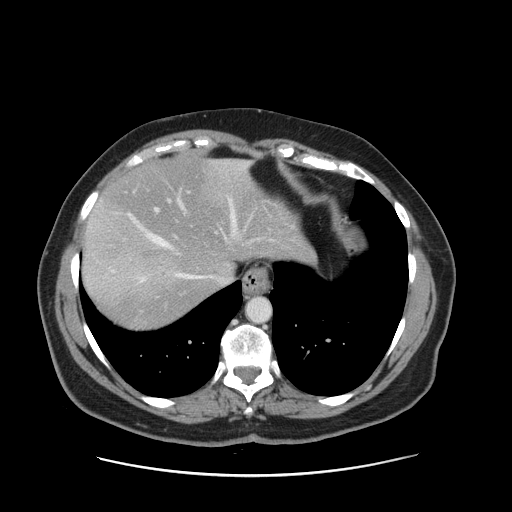
CT scan slice. Liver. Image size 512x512.

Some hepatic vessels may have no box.
Findings:
- hepatic vessel: (left=169, top=200, right=170, bottom=201), (left=231, top=206, right=236, bottom=238), (left=155, top=208, right=158, bottom=211), (left=181, top=274, right=189, bottom=277), (left=242, top=162, right=248, bottom=165)